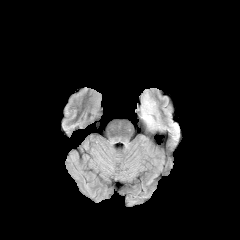
FLAIR magnetic resonance.
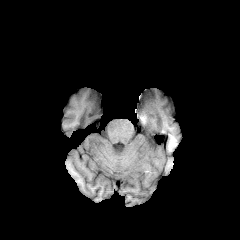
T1-weighted magnetic resonance.
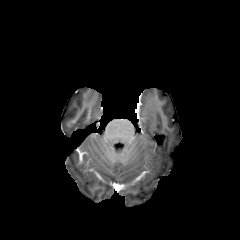
Same slice, post-contrast T1-weighted MRI.
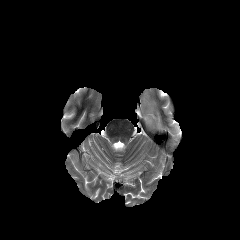
T2-weighted MRI.
Head
Edema — {"x1": 139, "y1": 93, "x2": 161, "y2": 129}.